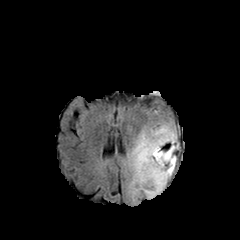
FLAIR magnetic resonance.
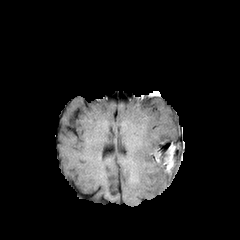
T1-weighted MRI of the same slice.
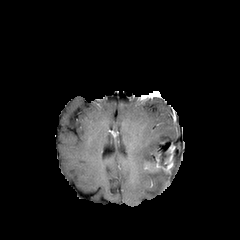
Post-contrast T1-weighted MR.
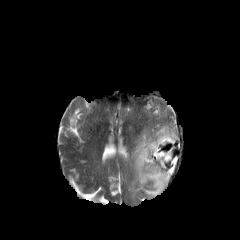
T2-weighted MR.
enhancing_tumor:
  - <box>166,144,175,172</box>
edema:
  - <box>125,120,179,201</box>